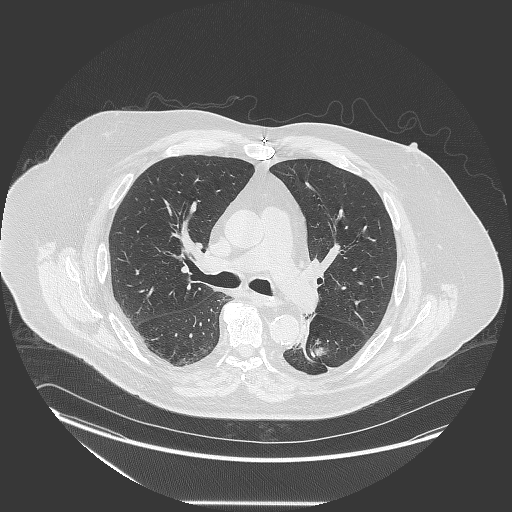

512x512 px, Thorax, CT image

Lung tumor = <bbox>286, 308, 330, 363</bbox>.